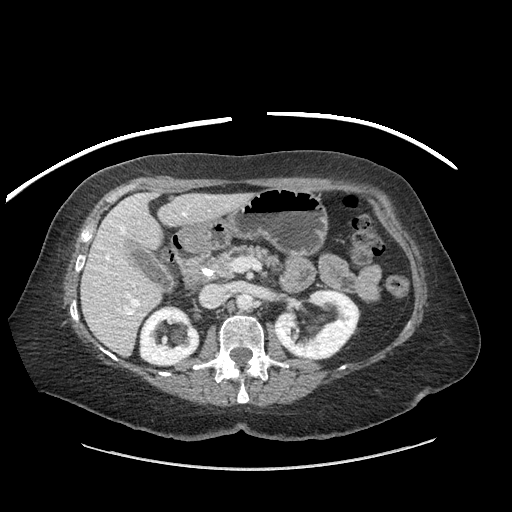

Computed tomography
The pancreas lies within 187 247 278 286.